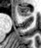
Magnetic resonance
The anterior hippocampus is bounded by (16, 6, 30, 16).